512x512 px | CT

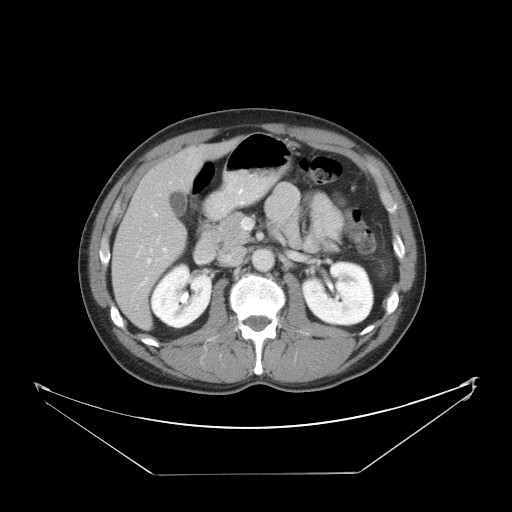
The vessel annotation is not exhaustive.
Hepatic vessel — (left=139, top=277, right=148, bottom=287), (left=136, top=245, right=142, bottom=257), (left=156, top=236, right=159, bottom=243), (left=147, top=258, right=151, bottom=263), (left=153, top=212, right=157, bottom=216), (left=169, top=181, right=171, bottom=183), (left=150, top=248, right=152, bottom=253), (left=155, top=248, right=168, bottom=261).